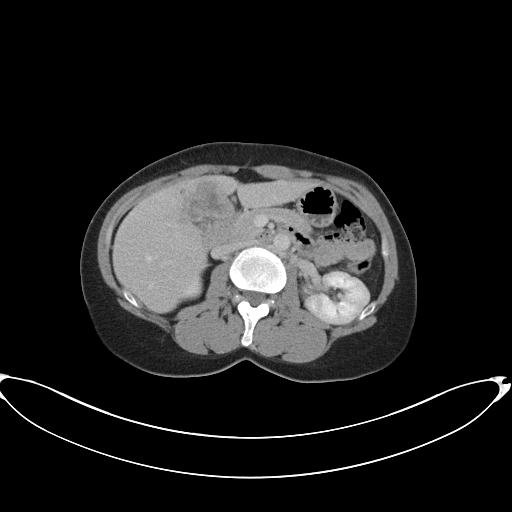 Abdomen; CT image; Image size 512x512
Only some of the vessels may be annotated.
The hepatic vessel is bounded by 146, 255, 152, 261. The liver tumor is located at 182, 184, 231, 232.